CT scan slice, Liver, Field of view 400 mm wide, 0.80 mm slice spacing

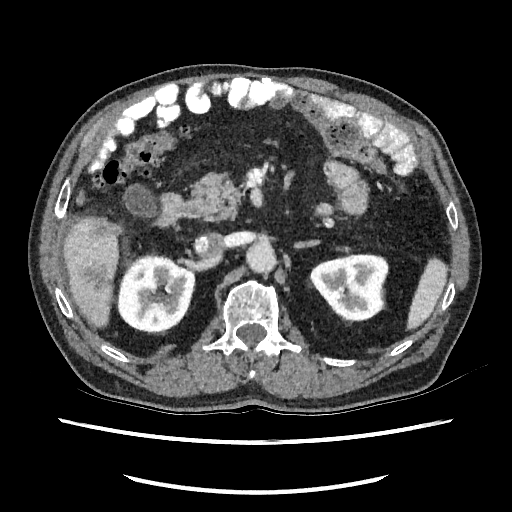
Focal liver lesion — x1=91 y1=218 x2=117 y2=237, x1=86 y1=265 x2=109 y2=290.
Kidney — x1=117 y1=255 x2=194 y2=332, x1=310 y1=254 x2=387 y2=321.
Liver — x1=64 y1=217 x2=118 y2=325.